CT scan slice; Slice 50/99; Abdomen; 512x512; Field of view 386 mm wide, 2.50 mm slice spacing 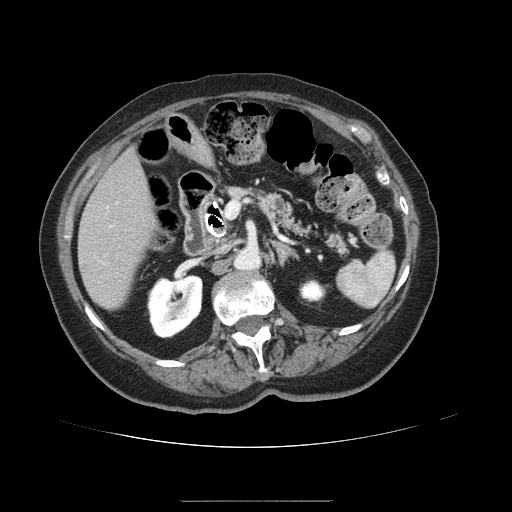

pancreas: left=245, top=188, right=355, bottom=256